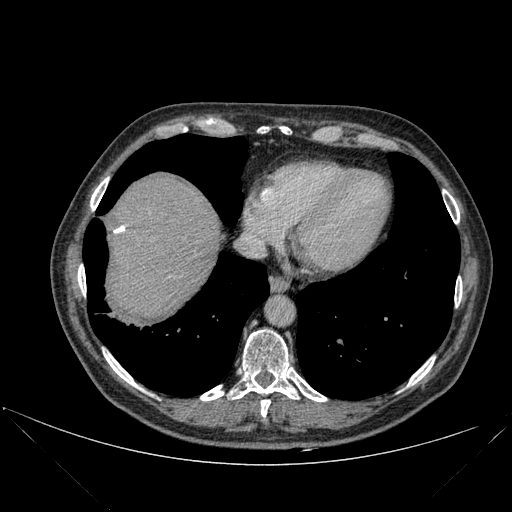 CT | 512x512 px
liver: l=105, t=178, r=224, b=321 | bone: l=454, t=276, r=461, b=306; l=407, t=357, r=434, b=386; l=200, t=385, r=223, b=400; l=280, t=126, r=289, b=133; l=231, t=330, r=326, b=401; l=261, t=400, r=270, b=416; l=103, t=351, r=140, b=389; l=90, t=177, r=108, b=210; l=78, t=264, r=85, b=294; l=442, t=189, r=459, b=223 | lung: l=83, t=218, r=269, b=395; l=97, t=134, r=247, b=225; l=297, t=152, r=460, b=399